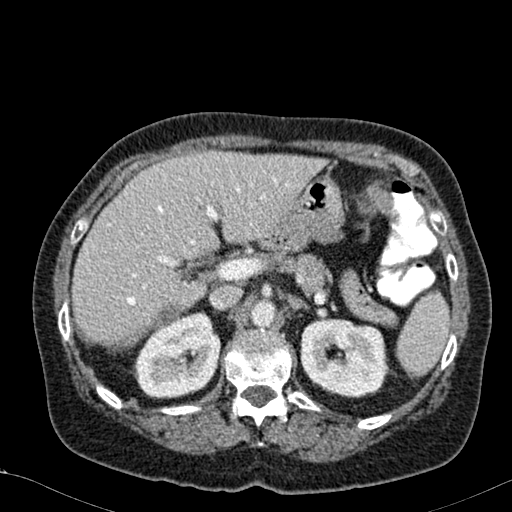 Abdomen. CT image. The liver is bounded by 72 152 328 349. 2 kidney regions are located at 301 319 387 396, 136 313 220 397. The focal liver lesion is bounded by 151 306 179 327.